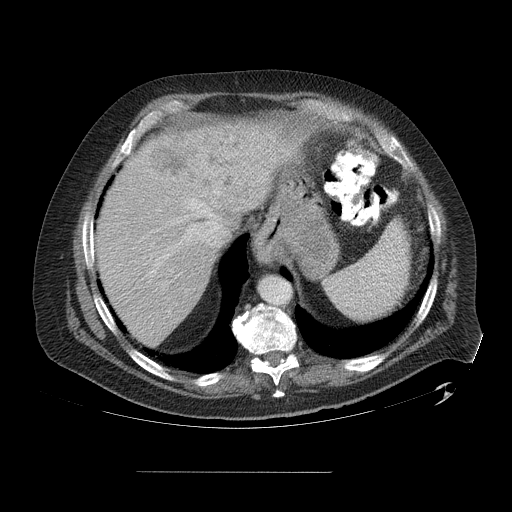
CT image

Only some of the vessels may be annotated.
hepatic_vessel:
  - bbox=[214, 190, 220, 194]
  - bbox=[150, 228, 160, 232]
  - bbox=[184, 215, 188, 218]
  - bbox=[212, 200, 213, 202]
  - bbox=[151, 243, 153, 244]
  - bbox=[142, 203, 225, 282]
  - bbox=[175, 275, 178, 276]
  - bbox=[191, 199, 195, 204]
liver_tumor:
  - bbox=[149, 130, 241, 187]